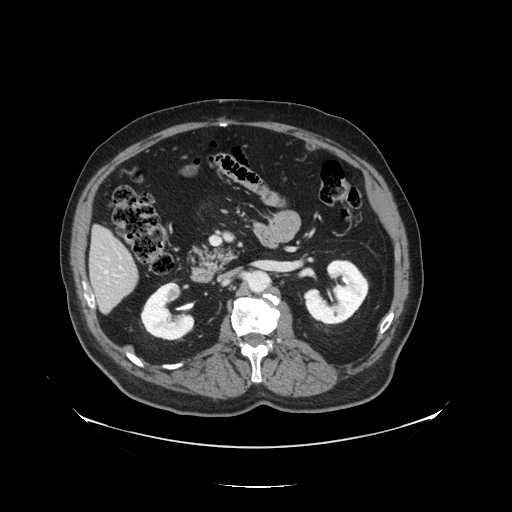 Computed tomography | Abdomen | 512x512 px
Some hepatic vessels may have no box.
Annotated regions:
- hepatic vessel: <bbox>114, 274, 118, 276</bbox>, <bbox>119, 267, 121, 268</bbox>, <bbox>104, 257, 108, 259</bbox>, <bbox>117, 252, 119, 255</bbox>, <bbox>104, 270, 108, 273</bbox>